FLAIR MRI.
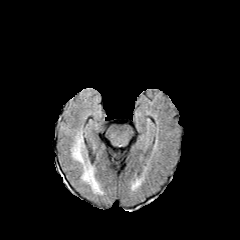
T1-weighted magnetic resonance.
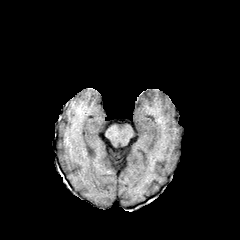
Post-contrast T1-weighted MR image.
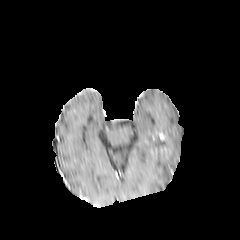
T2-weighted MR.
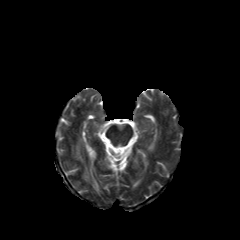
240x240 px; Brain
edema: (x1=72, y1=132, x2=102, y2=193)